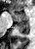

Medial temporal lobe | MR image
anterior_hippocampus:
  - 10, 11, 28, 20
posterior_hippocampus:
  - 17, 21, 29, 34